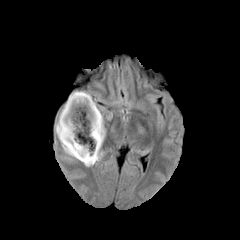
FLAIR MR image.
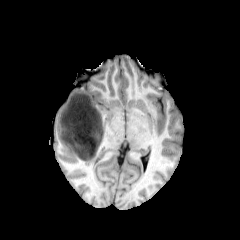
Same slice, T1-weighted MR image.
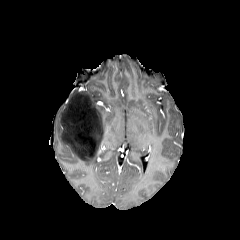
Post-contrast T1-weighted magnetic resonance of the same slice.
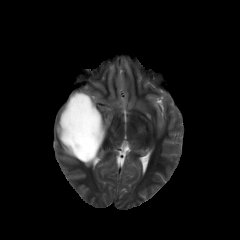
Same slice, T2-weighted magnetic resonance.
Brain.
<segmentation>
  <non-enhancing_tumor_core>(60, 91, 103, 160)</non-enhancing_tumor_core>
  <edema>(56, 102, 99, 166), (79, 90, 106, 141)</edema>
</segmentation>